FLAIR MRI.
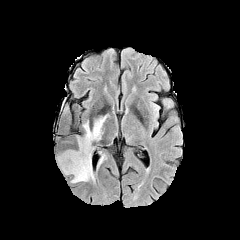
T1-weighted MR.
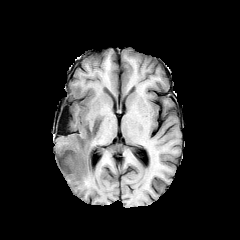
Post-contrast T1-weighted MRI.
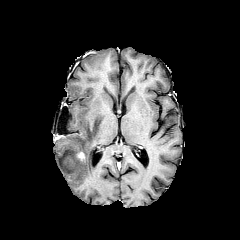
T2-weighted MRI.
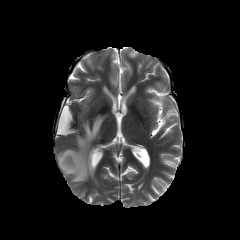
Brain
Segmented structures:
• non-enhancing tumor core: x1=74 y1=150 x2=86 y2=161
• edema: x1=58 y1=114 x2=108 y2=182